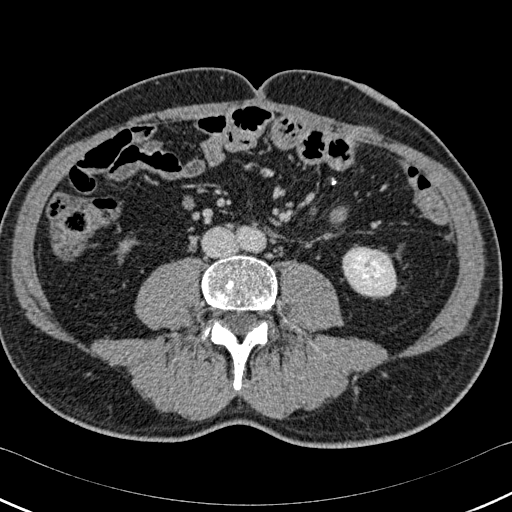
CT slice

Annotated regions:
- kidney: [x1=343, y1=248, x2=395, y2=295]
- bone: [x1=202, y1=321, x2=267, y2=390], [x1=201, y1=256, x2=277, y2=310]